Slice 57 of 155 | Field of view 240x240 mm
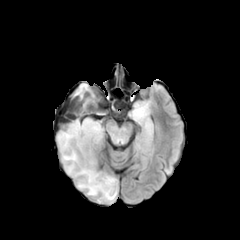
FLAIR magnetic resonance.
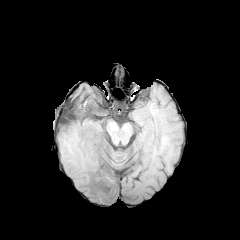
Same slice, T1-weighted MR image.
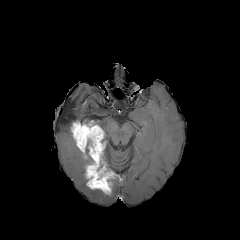
Post-contrast T1-weighted MR image.
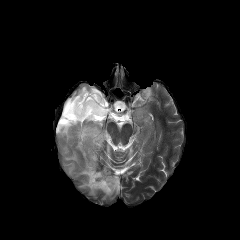
T2-weighted MR of the same slice.
Non-enhancing tumor core = bbox=[82, 98, 93, 111]; bbox=[82, 148, 93, 172]; bbox=[96, 145, 116, 195]; bbox=[68, 112, 91, 126].
Edema = bbox=[78, 178, 117, 199]; bbox=[82, 106, 95, 116]; bbox=[130, 101, 146, 121]; bbox=[58, 118, 85, 177]; bbox=[74, 84, 89, 98].
Enhancing tumor = bbox=[70, 120, 113, 195].